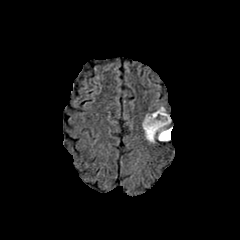
FLAIR MRI.
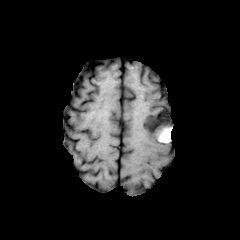
T1-weighted MR image of the same slice.
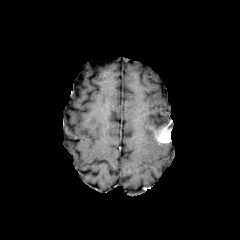
Post-contrast T1-weighted magnetic resonance of the same slice.
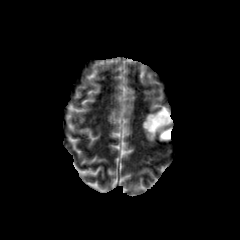
T2-weighted MR image.
Image size 240x240.
The non-enhancing tumor core is bounded by [145,108,171,132]. The edema appears at [142,106,163,142]. The enhancing tumor is bounded by [149,122,169,141].